Slice index 111; CT image
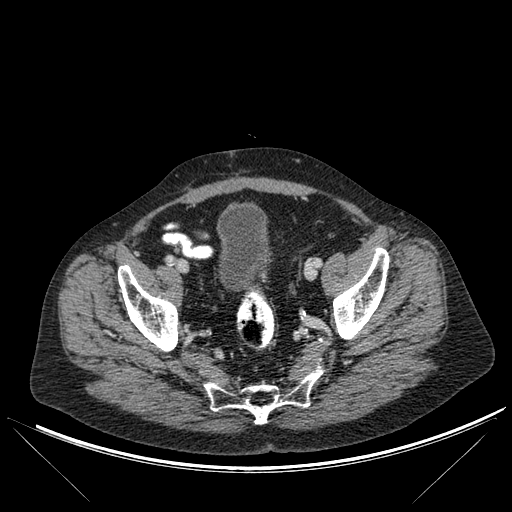
3 bone regions are located at (x1=333, y1=248, x2=389, y2=339), (x1=118, y1=265, x2=177, y2=351), (x1=204, y1=365, x2=322, y2=424). The urinary bladder is located at (x1=216, y1=204, x2=272, y2=291).